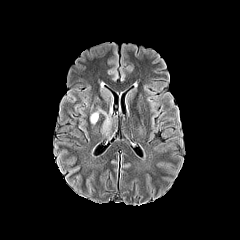
FLAIR magnetic resonance.
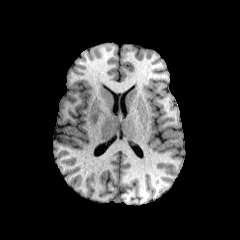
T1-weighted MR of the same slice.
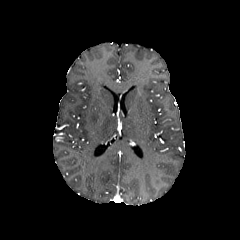
Post-contrast T1-weighted MRI.
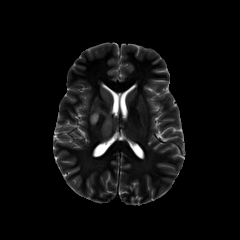
Same slice, T2-weighted MRI.
Brain.
Edema at l=90, t=106, r=112, b=135.